Computed tomography. Slice index 400. 512x512.
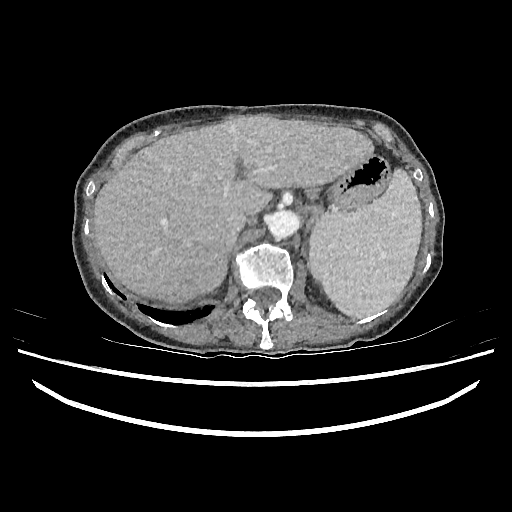

liver: (95,116,372,301)